Medial temporal lobe; 39x50 px; MRI slice; Slice 19/40 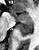 The posterior hippocampus is at [x1=17, y1=21, x2=31, y2=35]. The anterior hippocampus is at [x1=12, y1=11, x2=30, y2=21].